Brain, Slice 99 of 155
FLAIR MR.
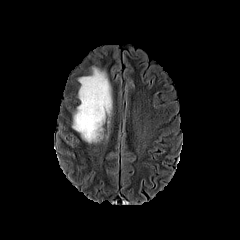
T1-weighted magnetic resonance.
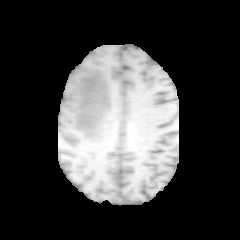
Post-contrast T1-weighted magnetic resonance.
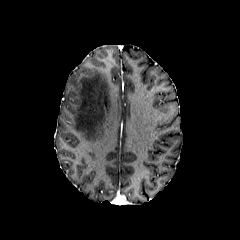
T2-weighted MRI.
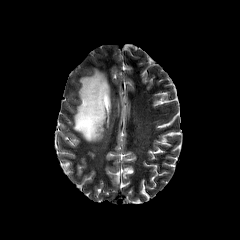
Edema = 72:67:112:143.